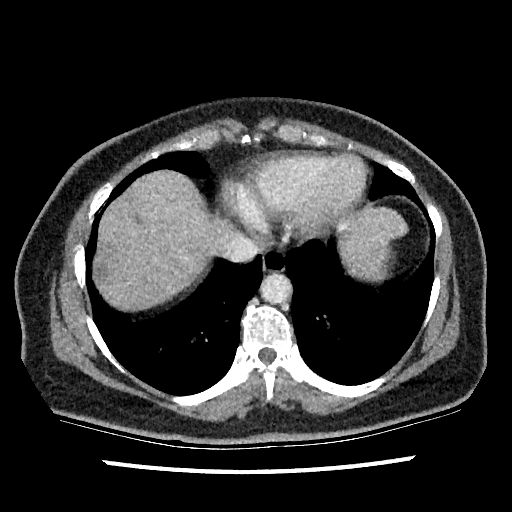 Abdomen, CT

<segmentation>
  <liver>[x1=347, y1=209, x2=406, y2=276], [x1=96, y1=170, x2=219, y2=308]</liver>
  <liver_lesion>[x1=133, y1=215, x2=142, y2=224], [x1=96, y1=265, x2=106, y2=278]</liver_lesion>
</segmentation>